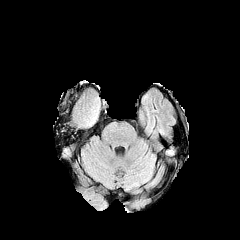
FLAIR MR image.
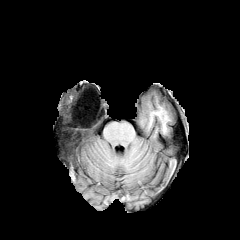
T1-weighted MR.
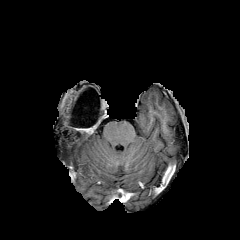
Same slice, post-contrast T1-weighted MRI.
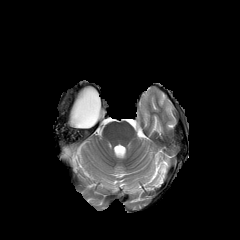
Same slice, T2-weighted MRI.
Non-enhancing tumor core: bounding box {"x1": 77, "y1": 95, "x2": 99, "y2": 125}.